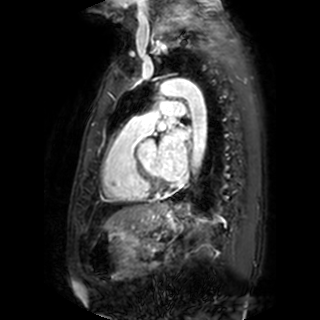
320x320, Heart, MRI slice
Left atrium at {"x1": 155, "y1": 130, "x2": 188, "y2": 181}, {"x1": 166, "y1": 116, "x2": 175, "y2": 125}.